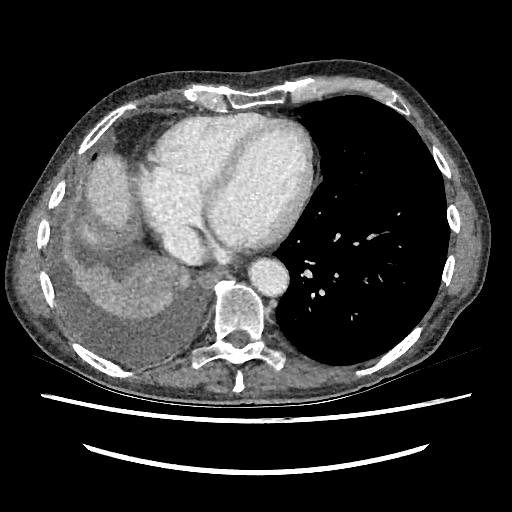

Computed tomography
Liver: box(80, 223, 104, 243); box(87, 154, 130, 228).